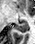 MR image
Annotated regions:
• posterior hippocampus: [x1=13, y1=22, x2=27, y2=32]